CT image | 512x512 px
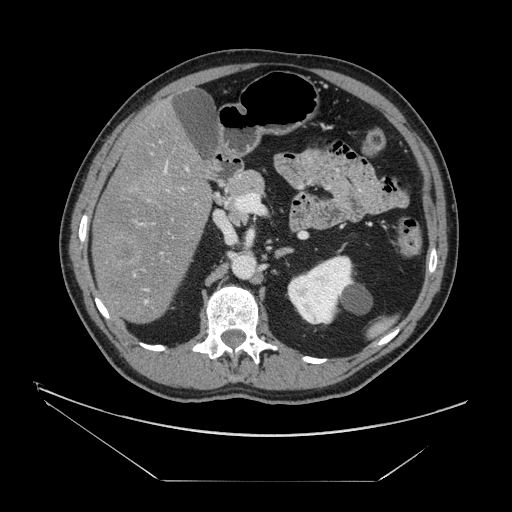

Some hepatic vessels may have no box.
Findings:
* hepatic vessel: [x1=164, y1=164, x2=166, y2=170]